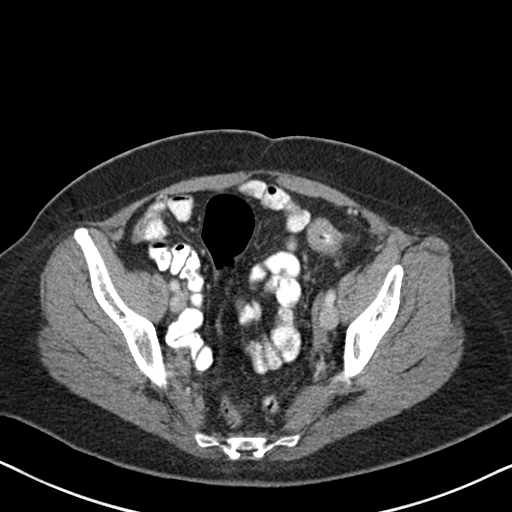
Computed tomography

Annotated regions:
- colon tumor: bbox=[308, 218, 340, 251]